36x49, Slice index 29, Magnetic resonance

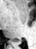 The posterior hippocampus is located at left=16, top=41, right=19, bottom=41.